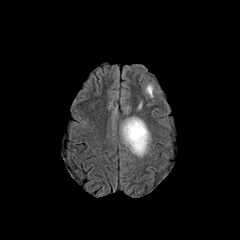
FLAIR MR image.
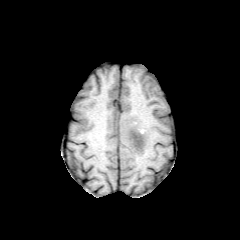
T1-weighted MR image.
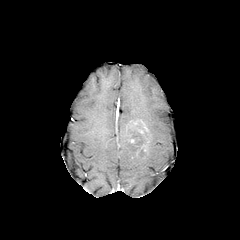
Same slice, post-contrast T1-weighted MRI.
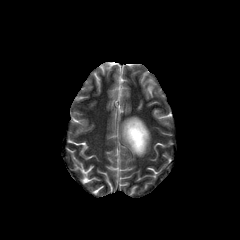
T2-weighted MR image.
240x240 px
The non-enhancing tumor core is located at {"x1": 128, "y1": 129, "x2": 149, "y2": 153}. The enhancing tumor lies within {"x1": 130, "y1": 122, "x2": 148, "y2": 134}. The edema is at {"x1": 120, "y1": 116, "x2": 150, "y2": 156}.